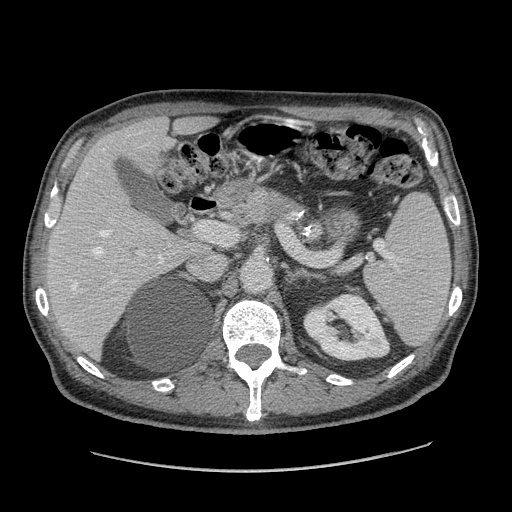 CT scan slice

Pancreas = rect(237, 191, 298, 221).
Pancreatic tumor = rect(266, 196, 292, 217).